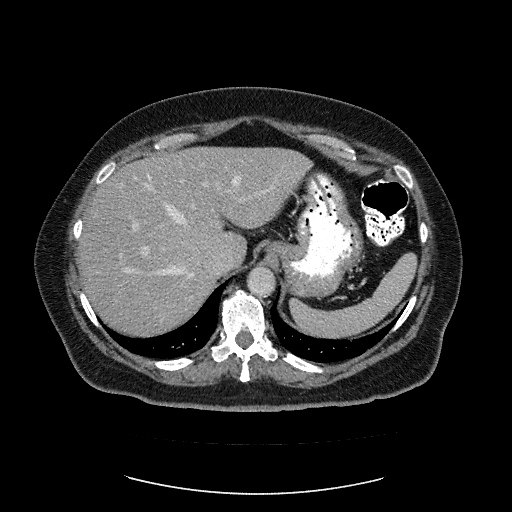
CT. 512x512. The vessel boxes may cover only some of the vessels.
Segmented structures:
- hepatic vessel (top 15 of 16): bbox(189, 272, 193, 277); bbox(181, 180, 183, 181); bbox(201, 164, 204, 165); bbox(159, 267, 183, 273); bbox(233, 176, 240, 184); bbox(203, 183, 207, 186); bbox(241, 196, 248, 201); bbox(163, 202, 185, 222); bbox(133, 221, 138, 230); bbox(289, 190, 291, 192); bbox(142, 246, 148, 254); bbox(255, 189, 270, 197); bbox(123, 266, 133, 271); bbox(192, 204, 194, 208); bbox(146, 175, 152, 188)